CT scan slice
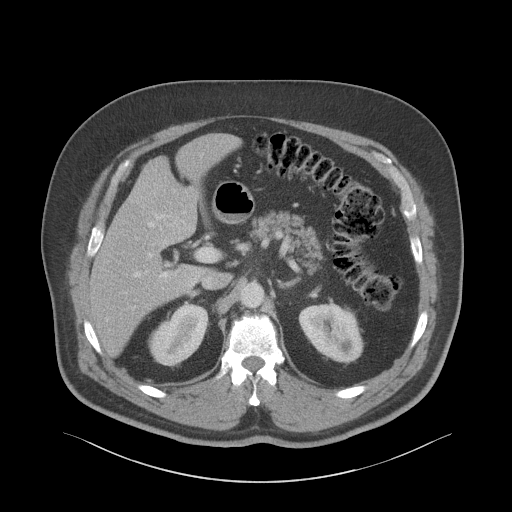 Liver at region(91, 135, 233, 348).
Kidney at region(300, 305, 361, 360); region(151, 306, 207, 363).